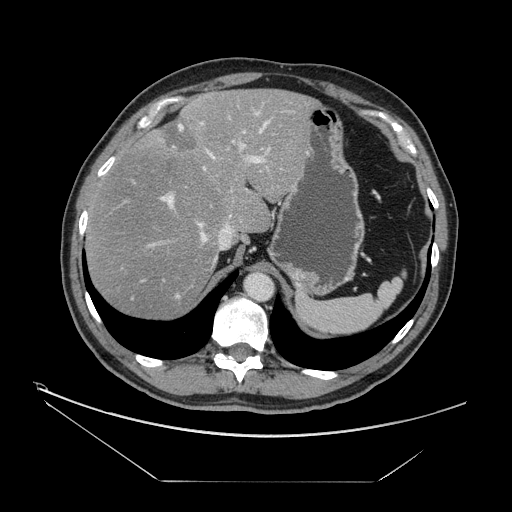 CT scan slice
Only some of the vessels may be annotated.
Hepatic vessel at box(201, 233, 206, 240); box(259, 122, 267, 131); box(248, 157, 262, 162); box(199, 223, 202, 226); box(226, 224, 228, 228); box(160, 195, 172, 205); box(267, 149, 268, 151); box(203, 167, 205, 169); box(201, 122, 202, 124); box(208, 152, 213, 157); box(233, 141, 234, 142); box(256, 113, 258, 114); box(240, 144, 244, 147); box(243, 131, 244, 132).
Liver tumor at box(161, 122, 196, 156).